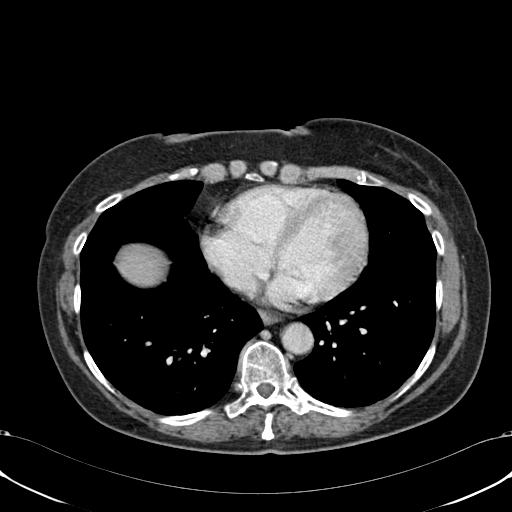
Abdomen | CT slice
liver:
  - bbox(118, 247, 163, 284)